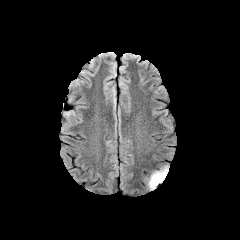
FLAIR magnetic resonance.
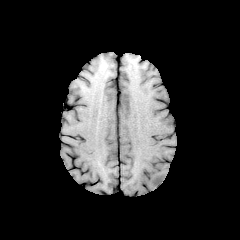
T1-weighted MRI of the same slice.
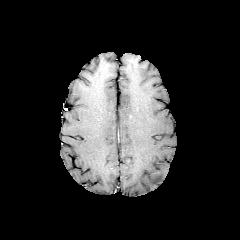
Same slice, post-contrast T1-weighted magnetic resonance.
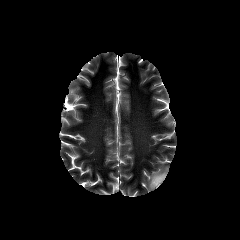
T2-weighted MR.
Head.
* edema: [x1=146, y1=164, x2=169, y2=188]